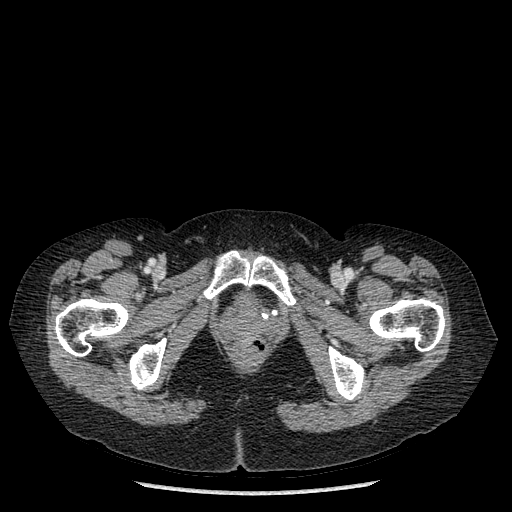 CT, 512x512
Bone: bounding box box(328, 346, 365, 400); box(369, 298, 445, 351); box(54, 298, 129, 356); box(128, 338, 166, 390); box(203, 251, 295, 306).